Brain. Slice 101 of 155.
FLAIR MRI.
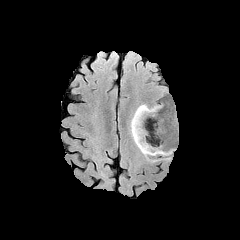
T1-weighted MRI.
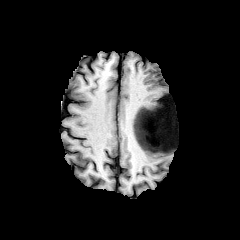
Post-contrast T1-weighted MR.
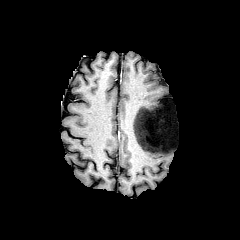
T2-weighted MR image.
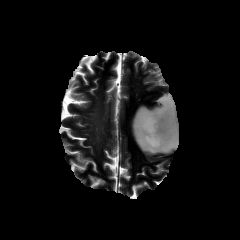
<segmentation>
  <edema>[130,103,175,160]</edema>
  <non-enhancing_tumor_core>[134,106,175,152]</non-enhancing_tumor_core>
</segmentation>